CT slice, Field of view 367x367 mm
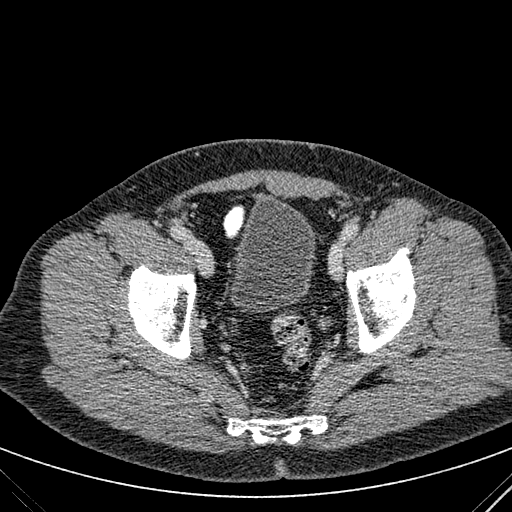
urinary bladder: left=225, top=197, right=317, bottom=314